FLAIR magnetic resonance.
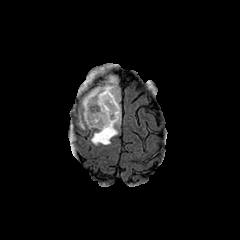
T1-weighted MR.
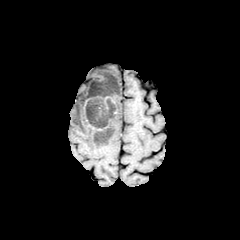
Post-contrast T1-weighted magnetic resonance.
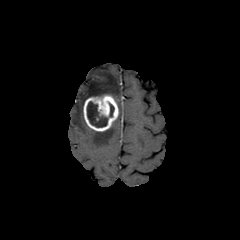
T2-weighted magnetic resonance.
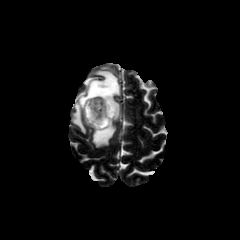
The non-enhancing tumor core is bounded by (87,101,107,127). The edema appears at (74,67,121,147). The enhancing tumor is bounded by (83,94,118,131).